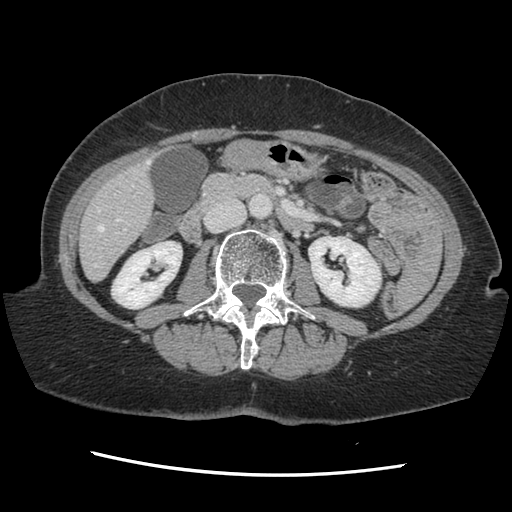

Abdomen, 512x512 px, CT slice

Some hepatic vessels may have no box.
{"hepatic_vessel": ["l=98, t=210, r=99, b=211", "l=94, t=263, r=96, b=265", "l=98, t=248, r=100, b=249", "l=117, t=218, r=120, b=220", "l=147, t=161, r=148, b=163", "l=98, t=225, r=103, b=230"]}